Field of view 496 mm wide, 0.80 mm slice spacing, CT
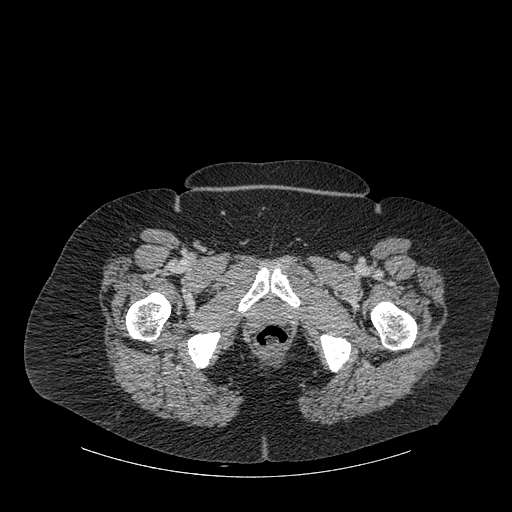

Segmented structures:
- bone: <box>188,332,220,367</box>, <box>371,302,416,349</box>, <box>238,267,300,312</box>, <box>320,334,350,371</box>, <box>126,292,170,341</box>